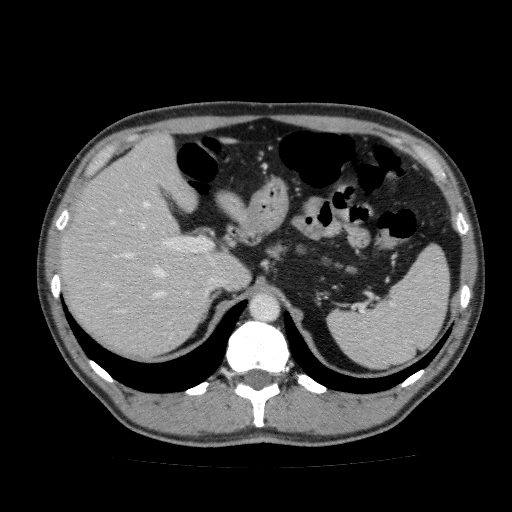 Abdomen. CT image. liver: (58,132,250,357), (218,190,248,223), (220,137,235,143)